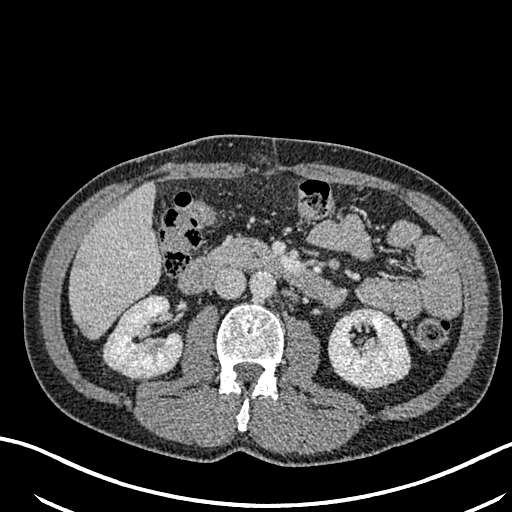

Computed tomography.
The liver appears at box=[69, 183, 159, 337]. 2 kidney regions are bounded by box=[105, 297, 181, 376]; box=[329, 310, 409, 386]. 2 hepatic lesion regions appear at box=[73, 257, 88, 268]; box=[76, 320, 93, 336].